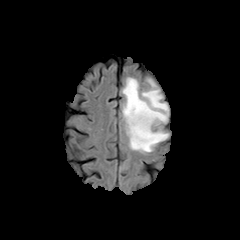
FLAIR MR.
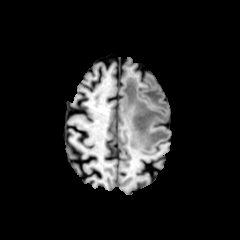
T1-weighted magnetic resonance of the same slice.
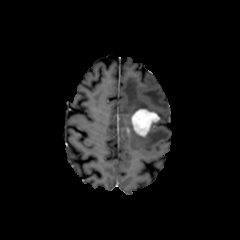
Post-contrast T1-weighted MR.
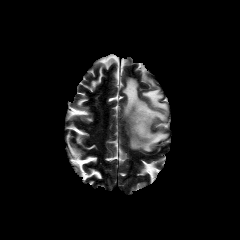
Same slice, T2-weighted magnetic resonance.
The enhancing tumor lies within region(131, 109, 160, 137). The edema is located at region(122, 77, 168, 152).